CT image | Image size 512x512 | Abdomen
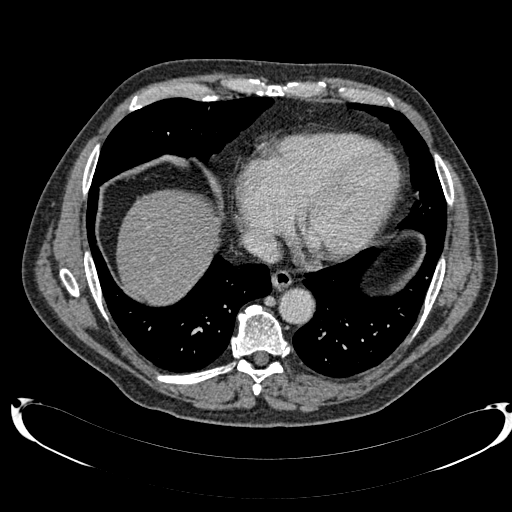 The liver is at <bbox>116, 191, 221, 305</bbox>.